FLAIR MRI.
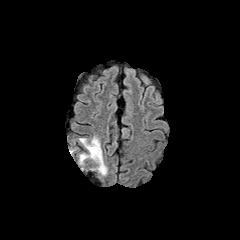
T1-weighted MRI.
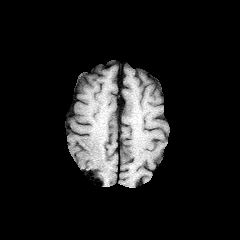
Post-contrast T1-weighted magnetic resonance.
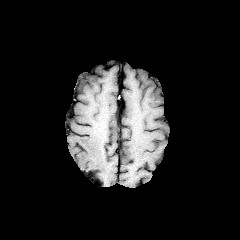
T2-weighted MR image.
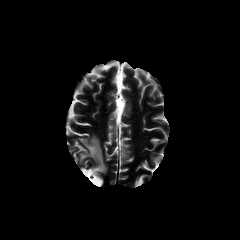
Brain
edema:
  - bbox(69, 135, 107, 177)